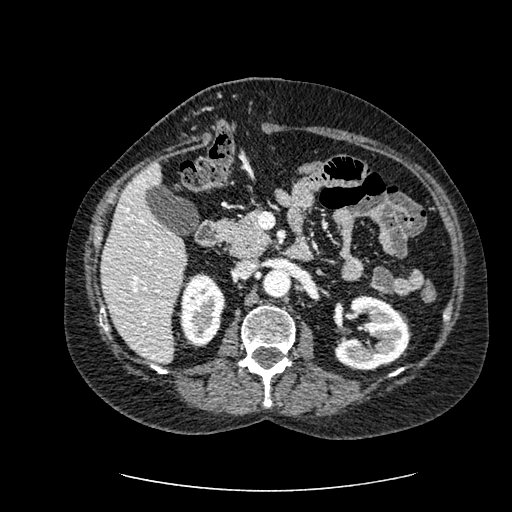

CT, Liver
• liver: <bbox>100, 162, 185, 362</bbox>
• kidney: <bbox>181, 274, 224, 345</bbox>, <bbox>334, 296, 408, 369</bbox>